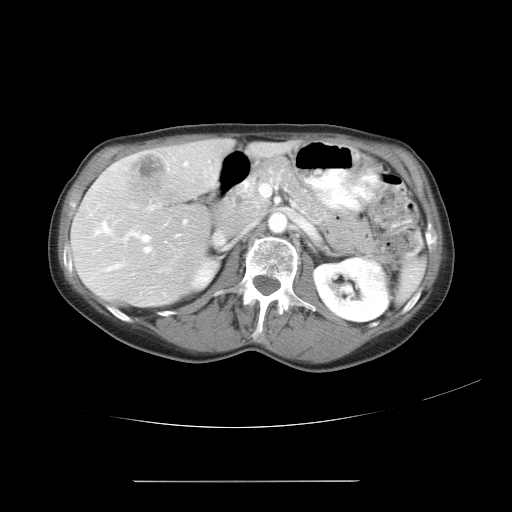

CT image
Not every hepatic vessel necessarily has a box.
10 hepatic vessel regions are bounded by rect(147, 206, 151, 209); rect(121, 230, 148, 242); rect(144, 245, 149, 251); rect(176, 234, 177, 235); rect(182, 219, 186, 223); rect(157, 204, 159, 206); rect(94, 221, 111, 234); rect(183, 161, 186, 165); rect(131, 205, 133, 207); rect(108, 263, 121, 269). The liver tumor is at rect(129, 152, 168, 204).